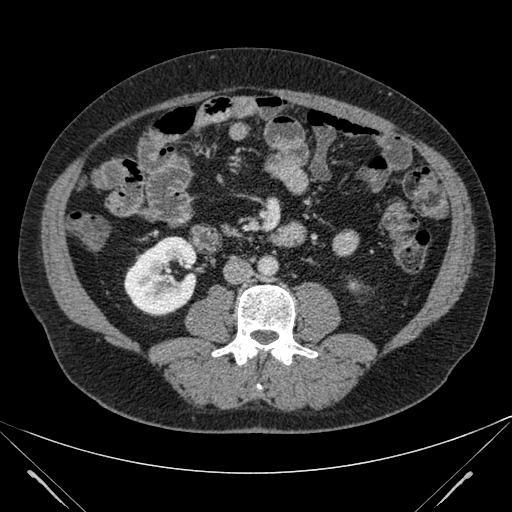
Computed tomography
Segmented structures:
• kidney: bbox=[125, 237, 195, 314]